Computed tomography
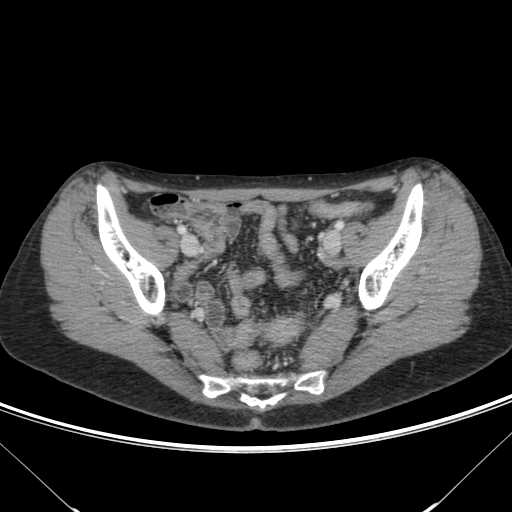

Annotated regions:
- colon tumor: bbox(235, 322, 257, 345); bbox(267, 318, 300, 343)